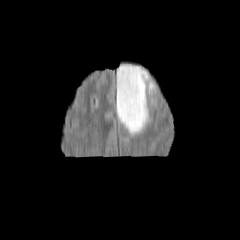
FLAIR MR image.
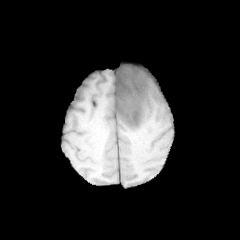
T1-weighted MRI of the same slice.
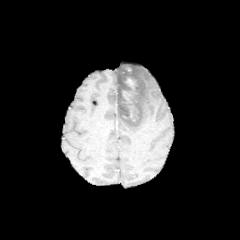
Post-contrast T1-weighted MR image.
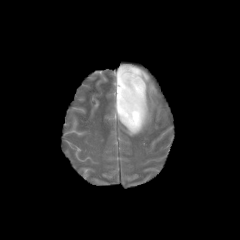
T2-weighted MRI.
Brain
Edema — rect(116, 63, 149, 134).
Non-enhancing tumor core — rect(120, 68, 139, 122).
Enhancing tumor — rect(130, 109, 137, 121); rect(122, 91, 134, 104); rect(125, 78, 135, 88).